Image size 512x512 | Computed tomography | Image width 378 mm | Slice 23/40
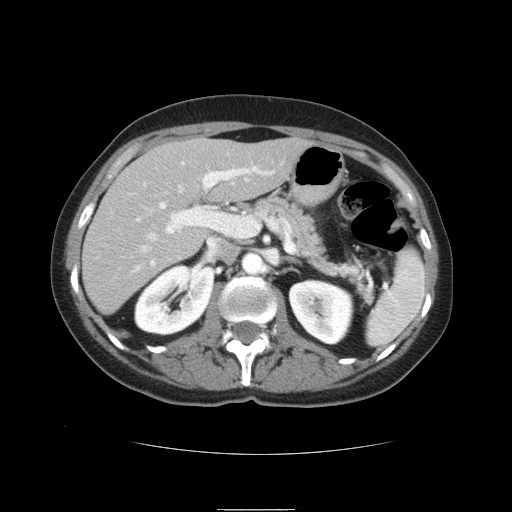
The spleen appears at bbox=[367, 249, 424, 345].